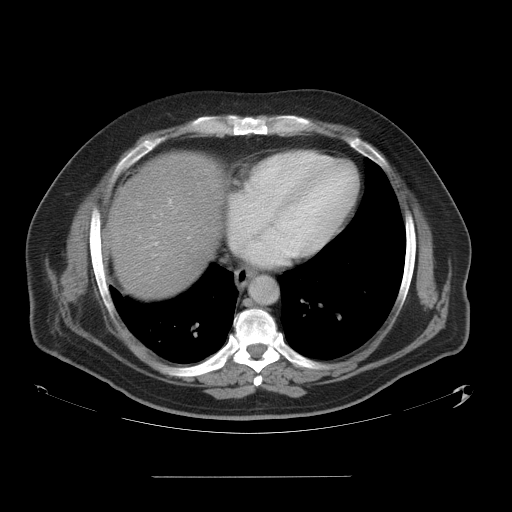 CT slice
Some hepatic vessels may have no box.
hepatic_vessel:
  - box(155, 242, 157, 244)
  - box(169, 199, 171, 205)